CT slice; Slice 17 of 26; Liver 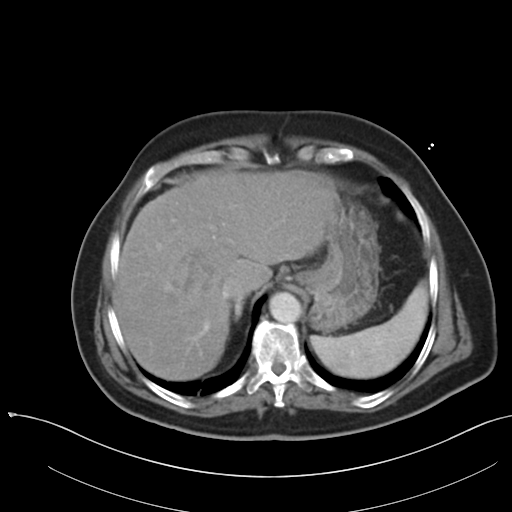

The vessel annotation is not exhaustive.
9 hepatic vessel regions are located at (x1=246, y1=236, x2=247, y2=237), (x1=275, y1=222, x2=277, y2=225), (x1=222, y1=223, x2=224, y2=224), (x1=172, y1=219, x2=175, y2=221), (x1=157, y1=243, x2=161, y2=249), (x1=229, y1=278, x2=231, y2=280), (x1=238, y1=260, x2=240, y2=263), (x1=185, y1=321, x2=209, y2=343), (x1=282, y1=219, x2=284, y2=221). The liver tumor is bounded by (x1=139, y1=230, x2=237, y2=305).